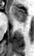 Medial temporal lobe; MRI
anterior_hippocampus:
  - box(11, 6, 26, 22)